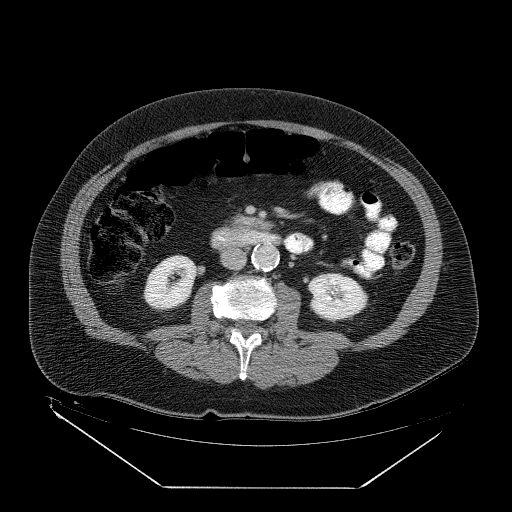
CT, 512x512 px
Pancreas: [230,215,266,230].